Brain; Slice 79 of 155
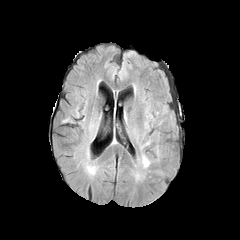
FLAIR magnetic resonance.
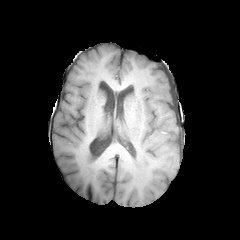
T1-weighted MR image.
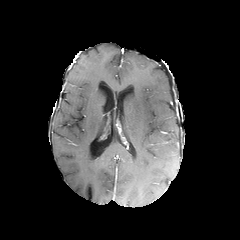
Post-contrast T1-weighted MR of the same slice.
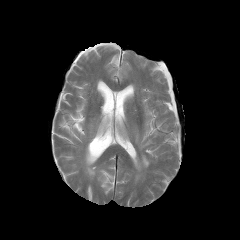
T2-weighted MR image.
The edema is at {"x1": 134, "y1": 154, "x2": 150, "y2": 168}.